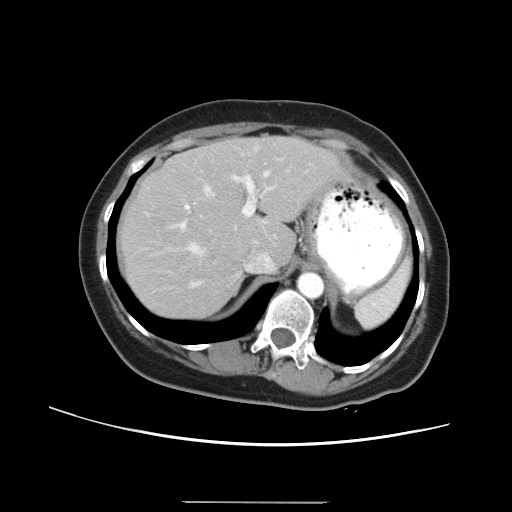

CT scan slice. Liver. Image size 512x512.
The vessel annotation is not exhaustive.
{
  "hepatic_vessel": [
    "(left=264, top=171, right=268, bottom=175)",
    "(left=263, top=254, right=266, bottom=255)",
    "(left=204, top=185, right=213, bottom=195)",
    "(left=185, top=205, right=188, bottom=208)",
    "(left=232, top=175, right=255, bottom=215)",
    "(left=191, top=282, right=199, bottom=286)",
    "(left=264, top=187, right=272, bottom=192)",
    "(left=187, top=243, right=204, bottom=253)"
  ]
}